512x512 px, Computed tomography 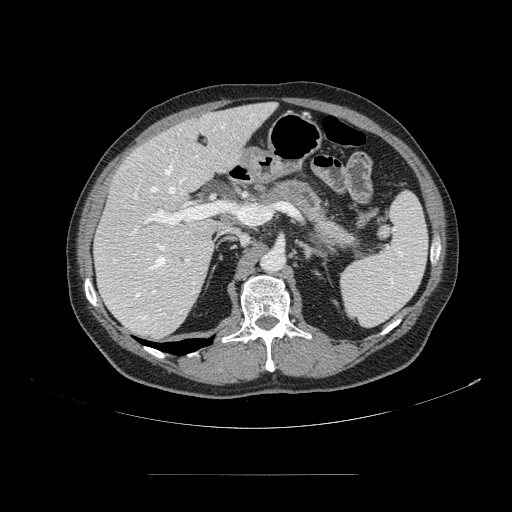

Findings:
- pancreas: box=[257, 177, 358, 250]